Slice index 12, CT scan slice

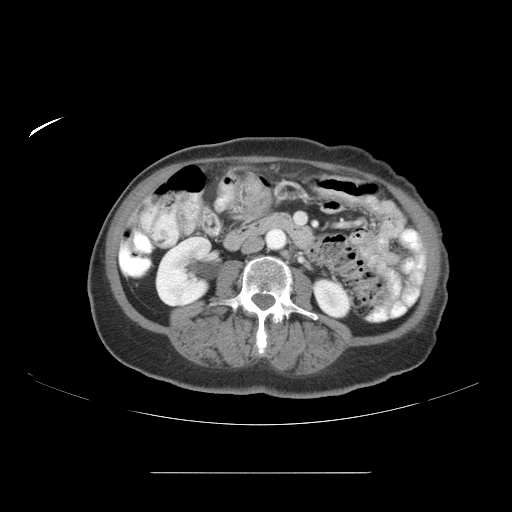

Colon tumor = bbox=[233, 174, 272, 218].